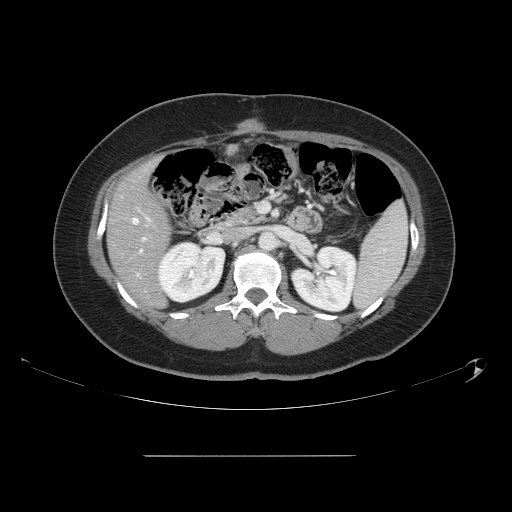

Abdomen; CT scan slice; Image size 512x512

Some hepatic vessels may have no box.
Hepatic vessel: (x1=140, y1=250, x2=141, y2=252), (x1=142, y1=238, x2=144, y2=240), (x1=132, y1=218, x2=137, y2=222).